Slice 111 of 155 | Head | Image width 240 mm
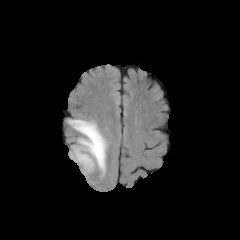
FLAIR magnetic resonance.
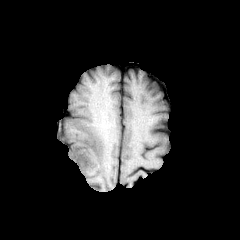
T1-weighted MR image of the same slice.
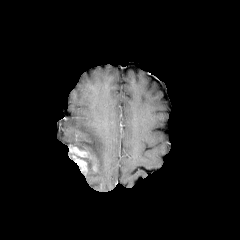
Post-contrast T1-weighted MR image of the same slice.
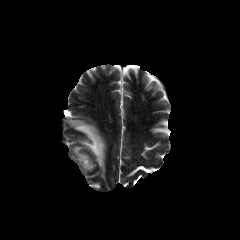
T2-weighted MR image.
Edema: (x1=68, y1=119, x2=105, y2=171), (x1=85, y1=158, x2=94, y2=170).
Enhancing tumor: (x1=70, y1=146, x2=88, y2=172).